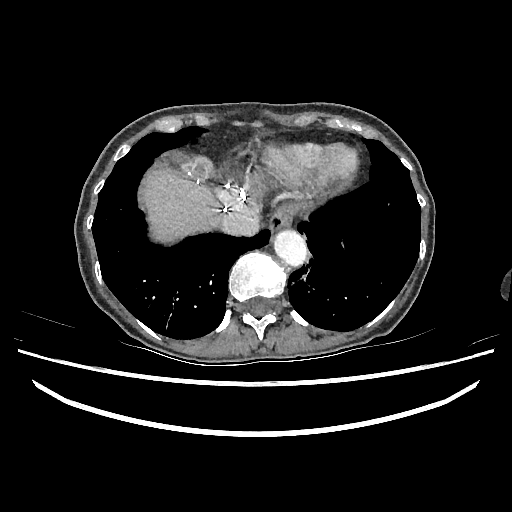
CT slice; 512x512 px
Liver: bounding box <bbox>252, 183, 266, 199</bbox>, <bbox>143, 172, 222, 240</bbox>.